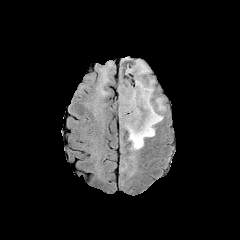
FLAIR MR.
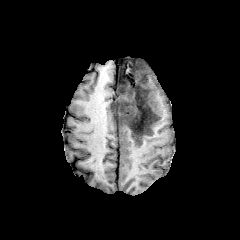
Same slice, T1-weighted MRI.
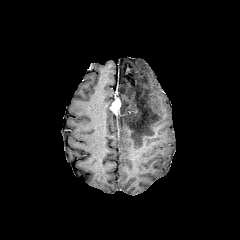
Post-contrast T1-weighted MR.
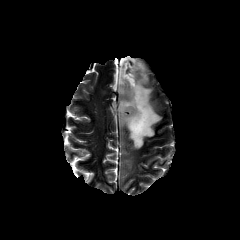
T2-weighted MR.
Image size 240x240
3 edema regions are bounded by (left=120, top=77, right=129, bottom=87), (left=124, top=156, right=133, bottom=167), (left=118, top=60, right=162, bottom=150). The non-enhancing tumor core is located at (left=115, top=75, right=157, bottom=140). The enhancing tumor is bounded by (left=112, top=99, right=123, bottom=115).